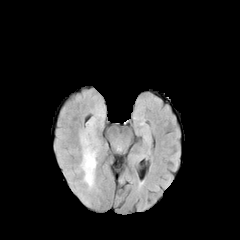
FLAIR MR.
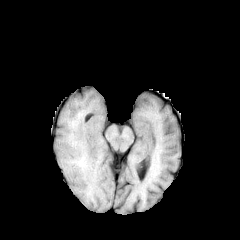
Same slice, T1-weighted MR image.
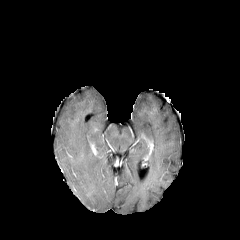
Post-contrast T1-weighted magnetic resonance of the same slice.
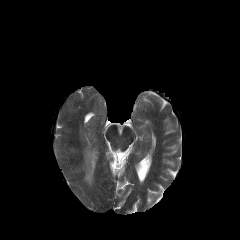
T2-weighted MR.
Brain.
<segmentation>
  <edema>{"x1": 83, "y1": 149, "x2": 95, "y2": 186}</edema>
</segmentation>